Brain, Field of view 240 mm wide, 1.00 mm slice spacing, 240x240 px
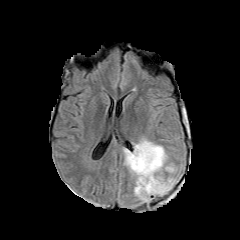
FLAIR MR image.
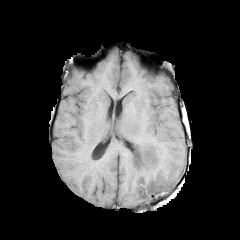
T1-weighted MRI.
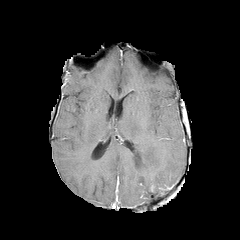
Same slice, post-contrast T1-weighted magnetic resonance.
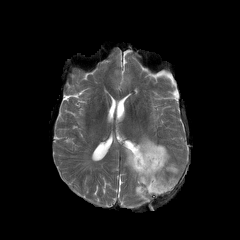
T2-weighted MR.
• non-enhancing tumor core: [150, 183, 165, 191]
• edema: [123, 137, 178, 203]